Image size 512x512, CT, Abdomen
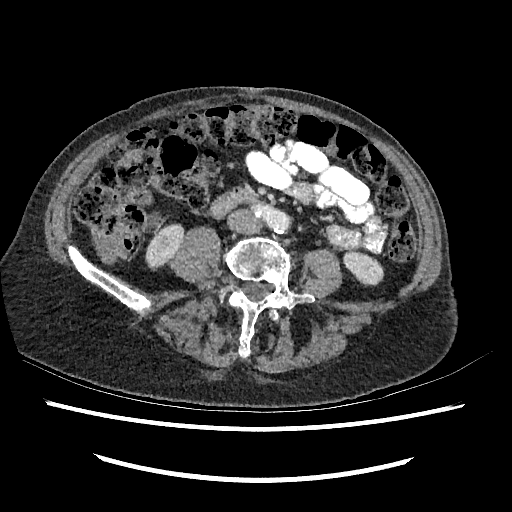

2 kidney regions appear at {"x1": 344, "y1": 252, "x2": 382, "y2": 283}, {"x1": 149, "y1": 228, "x2": 181, "y2": 260}.